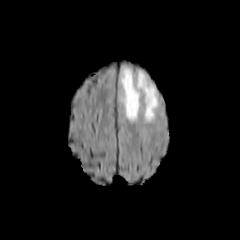
FLAIR MRI.
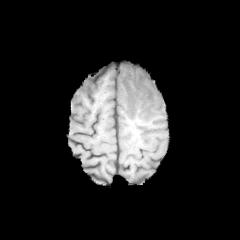
T1-weighted MR.
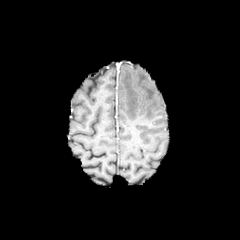
Same slice, post-contrast T1-weighted MRI.
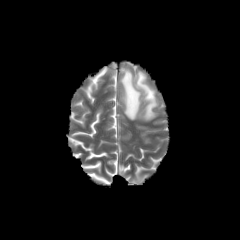
T2-weighted MRI.
Brain
Annotated regions:
* edema: <box>121,68,157,120</box>